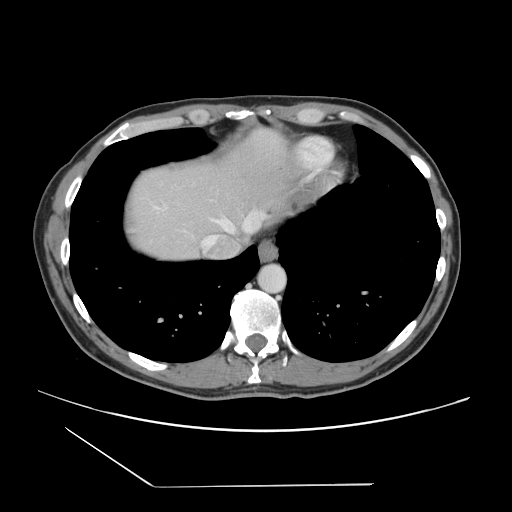

CT slice, Image size 512x512
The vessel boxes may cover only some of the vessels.
hepatic vessel: <box>211,217,234,232</box>, <box>201,243,204,245</box>, <box>243,211,265,231</box>, <box>155,206,166,209</box>